CT scan slice. Thorax.

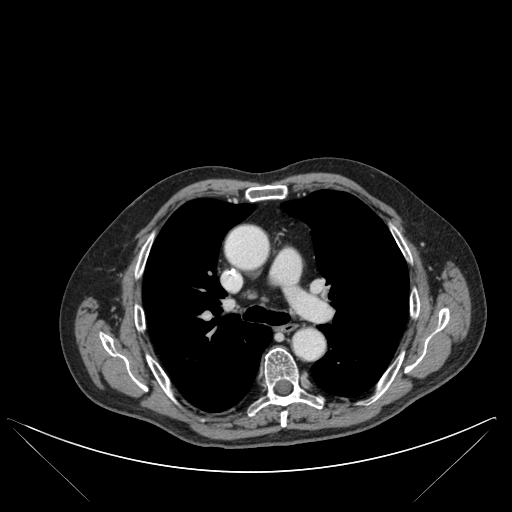
11 bone regions appear at bbox=[146, 355, 173, 398]; bbox=[405, 308, 449, 372]; bbox=[100, 333, 147, 391]; bbox=[373, 353, 403, 400]; bbox=[281, 411, 287, 426]; bbox=[394, 228, 410, 258]; bbox=[249, 348, 323, 415]; bbox=[134, 305, 144, 330]; bbox=[135, 235, 152, 277]; bbox=[410, 289, 419, 317]; bbox=[246, 185, 286, 201]. 2 lung regions are located at bbox=[281, 190, 408, 396]; bbox=[143, 199, 289, 412].